FLAIR magnetic resonance.
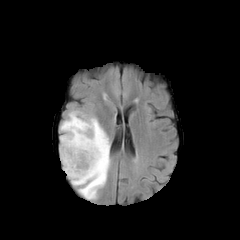
T1-weighted magnetic resonance.
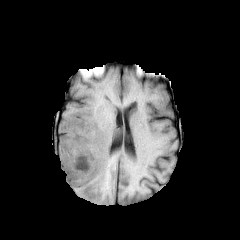
Post-contrast T1-weighted magnetic resonance.
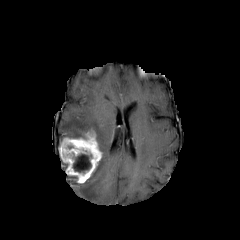
T2-weighted MRI.
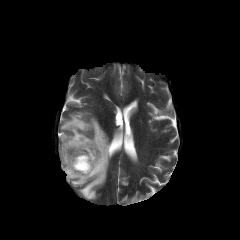
240x240
The edema is at bbox=[60, 111, 110, 199]. The non-enhancing tumor core is located at bbox=[73, 155, 90, 171]. The enhancing tumor appears at bbox=[59, 133, 103, 185].